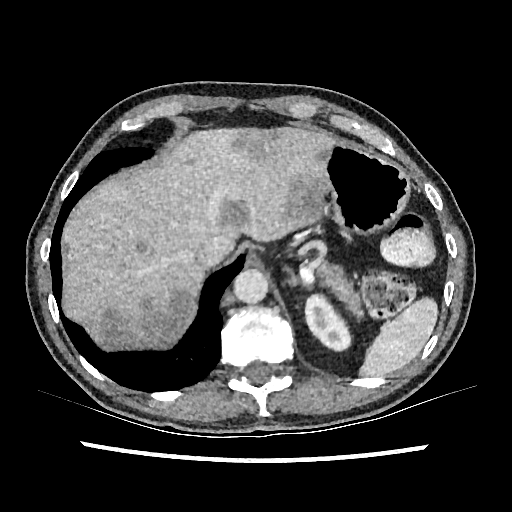 Computed tomography.

Kidney: bounding box rect(305, 295, 349, 349).
Hepatic lesion: bounding box rect(181, 159, 195, 165); rect(217, 198, 250, 228); rect(63, 242, 69, 257); rect(136, 241, 146, 253); rect(315, 148, 330, 161); rect(84, 288, 194, 348); rect(231, 129, 279, 159); rect(285, 172, 327, 224).
Liver: bounding box rect(63, 128, 333, 322).